512x512; Field of view 460 mm wide, 2.50 mm slice spacing; Computed tomography; Slice 56 of 117 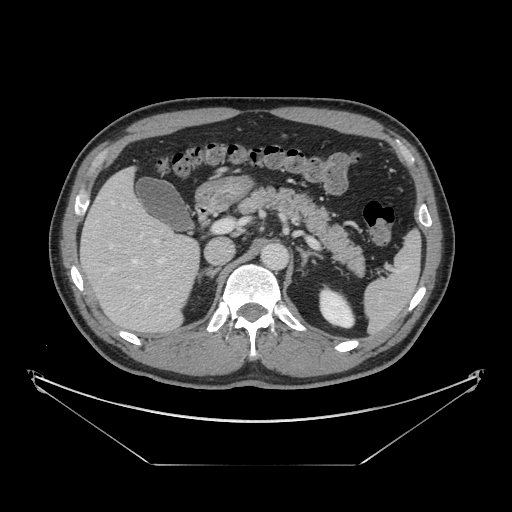
Pancreas: (x1=235, y1=187, x2=364, y2=275).